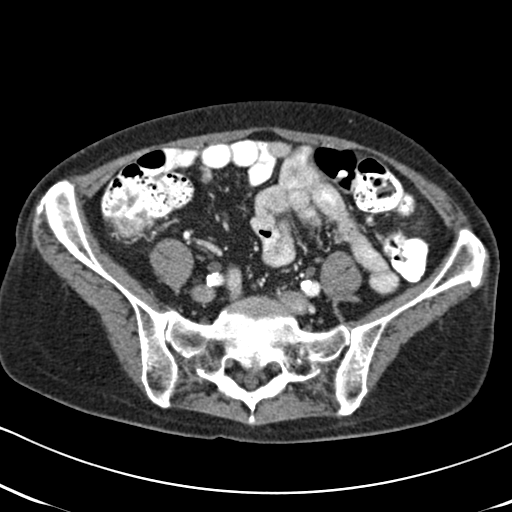

Computed tomography
<segmentation>
  <colon_tumor>region(108, 189, 148, 238)</colon_tumor>
</segmentation>